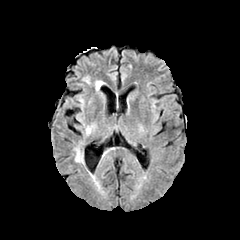
FLAIR MRI.
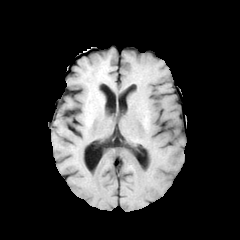
T1-weighted magnetic resonance.
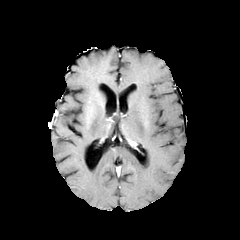
Post-contrast T1-weighted magnetic resonance.
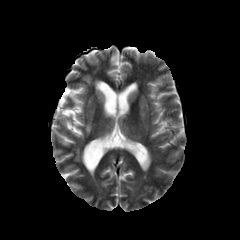
T2-weighted MRI of the same slice.
Head
Edema: bounding box left=93, top=80, right=105, bottom=102; left=77, top=96, right=84, bottom=108; left=83, top=122, right=94, bottom=135; left=75, top=148, right=84, bottom=163.